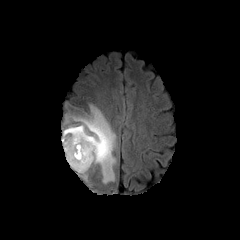
FLAIR MR.
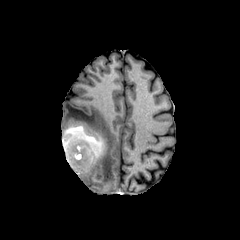
T1-weighted MR image of the same slice.
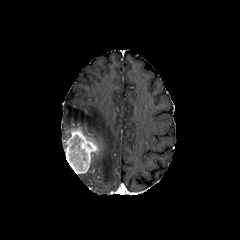
Post-contrast T1-weighted MRI.
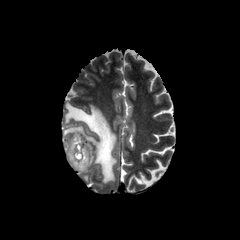
T2-weighted magnetic resonance of the same slice.
Brain.
Enhancing tumor: bounding box (65,131,97,173).
Non-enhancing tumor core: bounding box (62,135,88,170), (63,125,104,158).
Edema: bounding box (71,103,117,182).